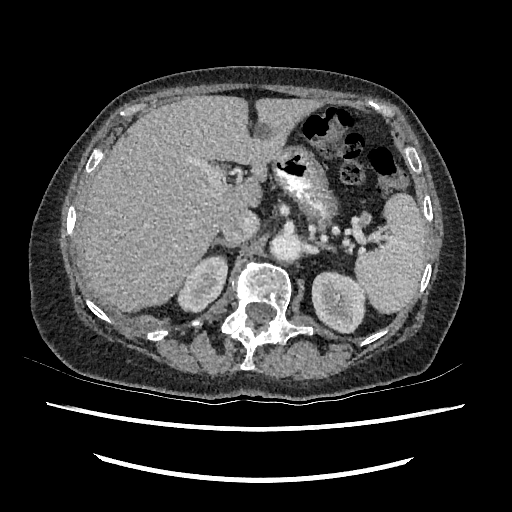 CT image; 512x512 px
focal_liver_lesion:
  - (254,124,269,138)
liver:
  - (84,96,323,311)
kidney:
  - (312,273,364,332)
  - (178,257,227,311)